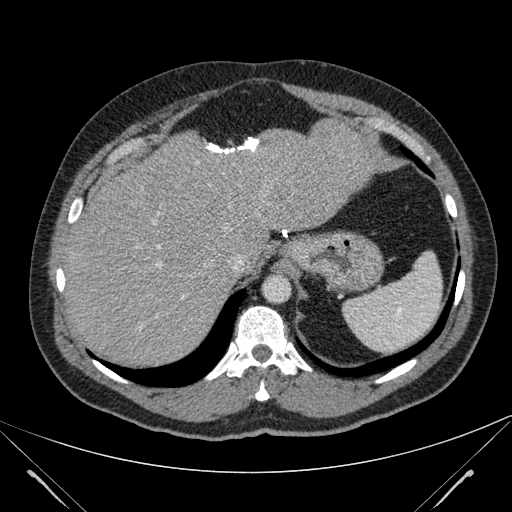

CT slice. 512x512 px.
liver: left=63, top=118, right=378, bottom=366